CT image 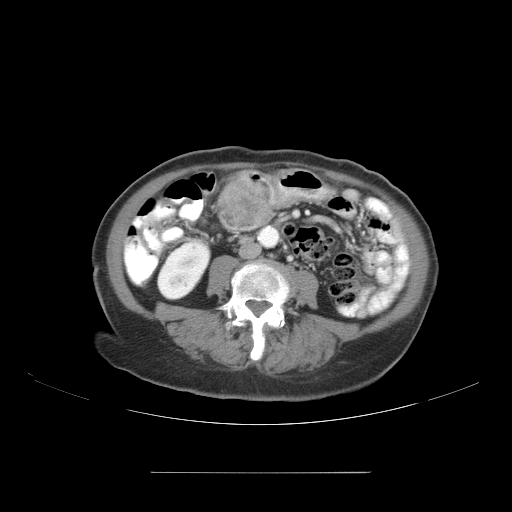

Segmented structures:
• colon tumor: (x1=219, y1=168, x2=306, y2=228)